Brain; Slice 49 of 155
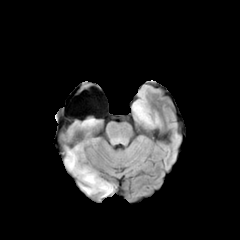
FLAIR MR image.
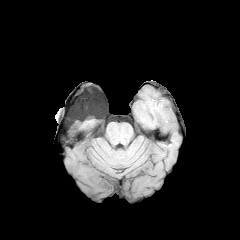
T1-weighted magnetic resonance.
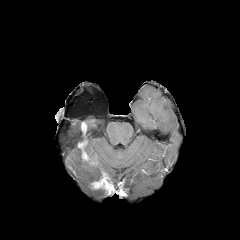
Post-contrast T1-weighted MR image.
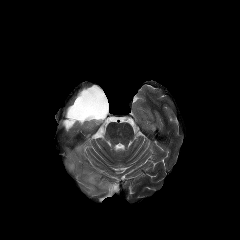
T2-weighted MRI.
edema:
  - (left=66, top=145, right=107, bottom=196)
  - (left=83, top=118, right=99, bottom=129)
  - (left=133, top=103, right=143, bottom=116)
enhancing_tumor:
  - (left=92, top=178, right=114, bottom=193)